FLAIR MRI.
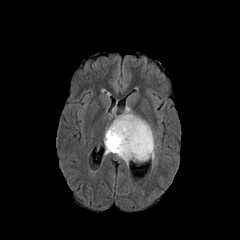
T1-weighted MRI.
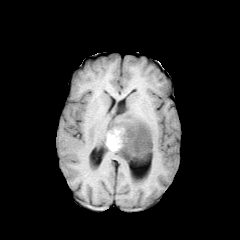
Post-contrast T1-weighted magnetic resonance.
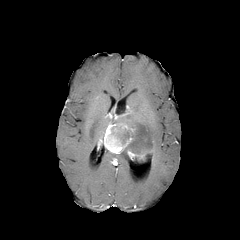
T2-weighted MRI.
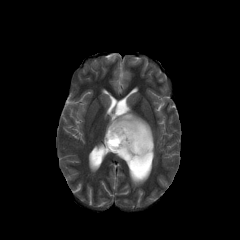
Brain
* non-enhancing tumor core: {"x1": 117, "y1": 122, "x2": 152, "y2": 161}, {"x1": 132, "y1": 152, "x2": 152, "y2": 162}
* enhancing tumor: {"x1": 127, "y1": 149, "x2": 152, "y2": 159}, {"x1": 104, "y1": 117, "x2": 137, "y2": 153}
* edema: {"x1": 108, "y1": 100, "x2": 157, "y2": 165}, {"x1": 115, "y1": 154, "x2": 128, "y2": 167}